FLAIR MR image.
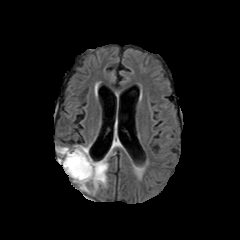
T1-weighted MR.
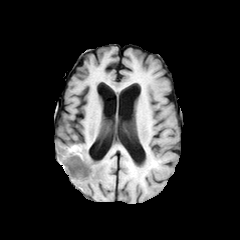
Post-contrast T1-weighted MR image.
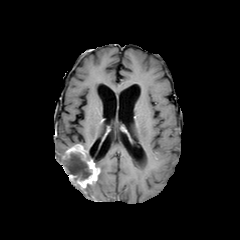
T2-weighted MRI.
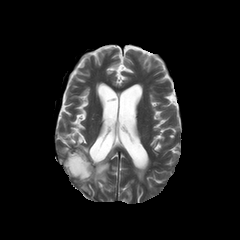
Brain.
{"non-enhancing_tumor_core": ["(64,150,92,181)"], "edema": ["(80,158,108,190)", "(136,168,143,175)", "(58,147,67,169)"], "enhancing_tumor": ["(76,160,100,187)", "(66,144,86,157)"]}